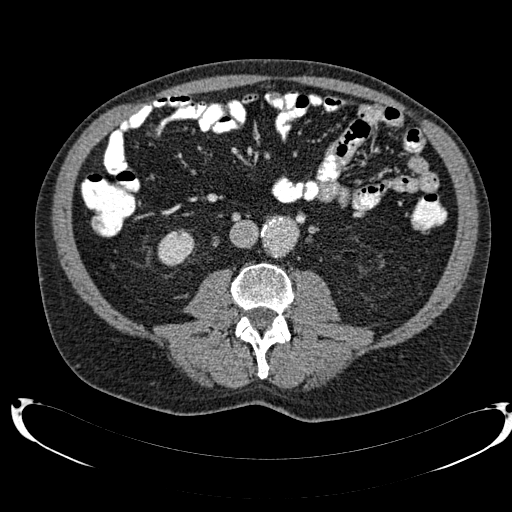 Computed tomography; Abdomen; Image size 512x512

The kidney lies within {"x1": 158, "y1": 240, "x2": 193, "y2": 265}.